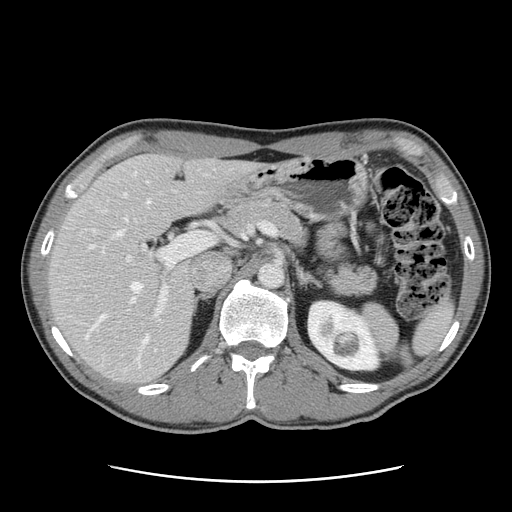 CT slice; Liver
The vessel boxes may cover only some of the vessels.
<segmentation partial="true">
  <hepatic_vessel shown="15" total="19">rect(131, 282, 141, 291); rect(89, 245, 93, 247); rect(135, 347, 141, 367); rect(91, 229, 95, 232); rect(155, 285, 167, 313); rect(127, 257, 130, 259); rect(143, 244, 144, 250); rect(147, 200, 149, 204); rect(142, 334, 148, 344); rect(101, 210, 105, 212); rect(131, 298, 134, 302); rect(124, 193, 126, 196); rect(115, 231, 122, 236); rect(84, 315, 104, 338); rect(124, 218, 126, 220)</hepatic_vessel>
</segmentation>